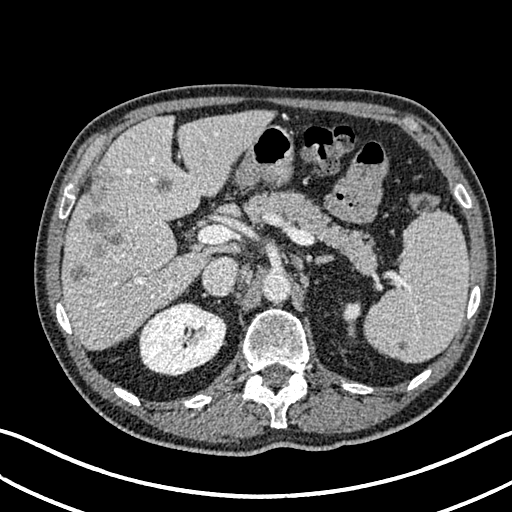
Computed tomography. Focal liver lesion: [x1=88, y1=212, x2=118, y2=232], [x1=84, y1=173, x2=113, y2=204], [x1=155, y1=177, x2=170, y2=194], [x1=106, y1=233, x2=123, y2=245], [x1=71, y1=266, x2=88, y2=283], [x1=92, y1=243, x2=105, y2=257].
Kidney: [x1=345, y1=304, x2=359, y2=319], [x1=140, y1=304, x2=225, y2=374].
Liver: [x1=63, y1=110, x2=272, y2=348].